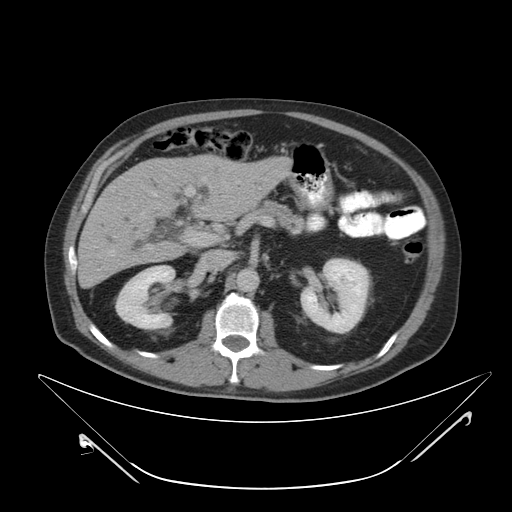 Image size 512x512, Abdomen, CT image
Pancreas at (left=262, top=201, right=302, bottom=228).